CT image. Liver. Slice 73/111.
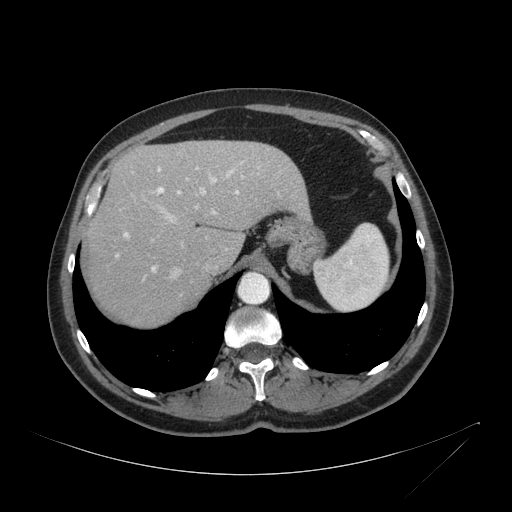

{"liver": ["region(84, 141, 308, 325)"]}